Slice index 71, 240x240, Field of view 240 mm wide, 1.00 mm slice spacing, Brain
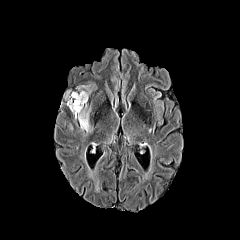
FLAIR MR.
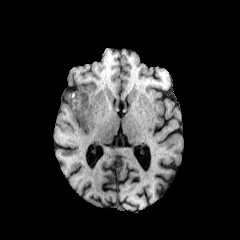
T1-weighted MRI.
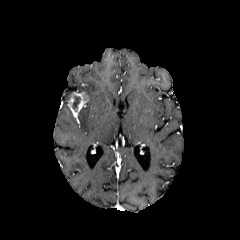
Post-contrast T1-weighted MR image.
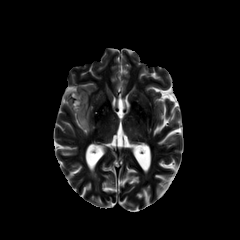
Same slice, T2-weighted magnetic resonance.
{"enhancing_tumor": ["(67, 91, 89, 117)"], "edema": ["(74, 103, 95, 136)", "(76, 84, 91, 96)", "(62, 89, 70, 100)"], "non-enhancing_tumor_core": ["(72, 96, 79, 108)"]}